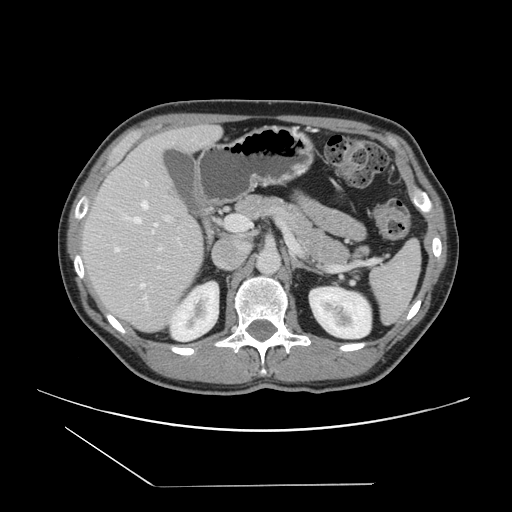

Abdomen; CT image

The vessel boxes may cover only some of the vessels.
8 hepatic vessel regions appear at 158, 244, 161, 247; 144, 200, 146, 201; 107, 180, 110, 182; 130, 217, 133, 217; 118, 209, 125, 218; 177, 238, 180, 243; 146, 307, 149, 310; 142, 296, 146, 302.